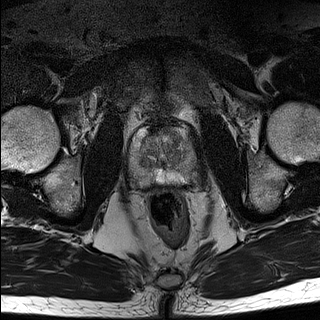
T2-weighted magnetic resonance.
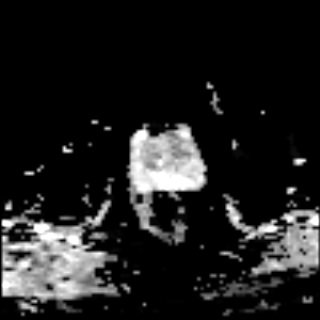
ADC MR.
Prostate transition zone: box=[140, 123, 182, 168].
Prostate peripheral zone: box=[129, 125, 195, 185].